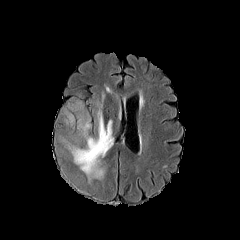
FLAIR MRI.
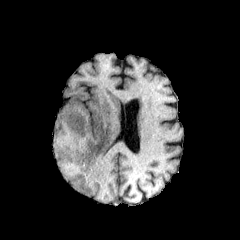
T1-weighted MR image.
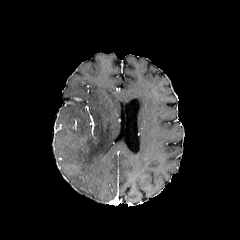
Post-contrast T1-weighted MR.
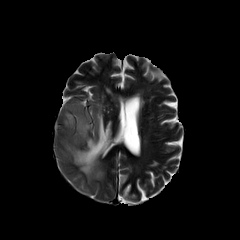
T2-weighted MRI.
Image size 240x240. Brain.
edema:
  - 63 93 114 183